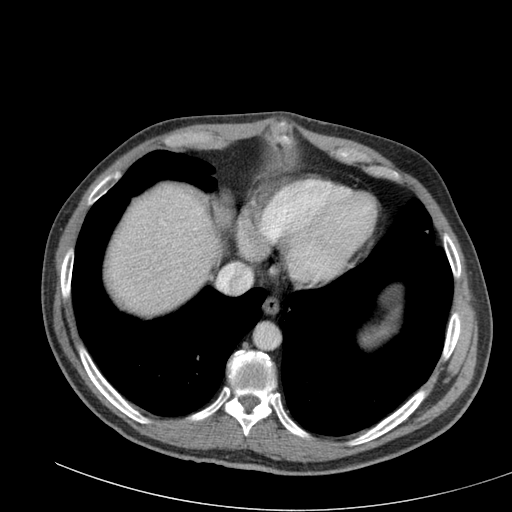 CT

<segmentation>
  <liver><bbox>105, 184, 220, 314</bbox></liver>
</segmentation>